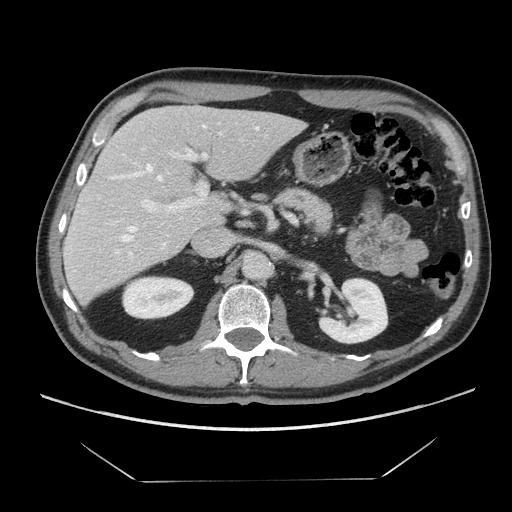 Abdomen. CT slice.

<segmentation>
  <pancreas>[x1=278, y1=188, x2=332, y2=233]</pancreas>
</segmentation>